Brain
FLAIR MR.
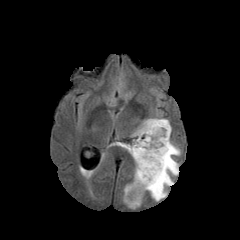
T1-weighted MR.
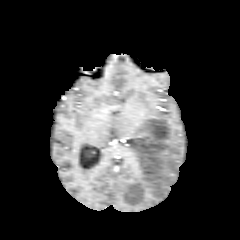
Post-contrast T1-weighted MR image.
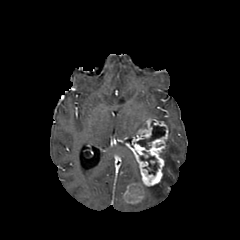
T2-weighted MR image.
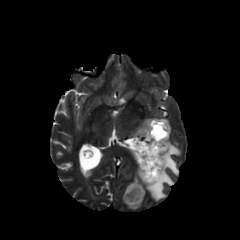
<segmentation>
  <non-enhancing_tumor_core>149 162 157 174, 137 126 165 146</non-enhancing_tumor_core>
  <edema>109 142 139 181, 145 138 181 201, 157 118 171 133</edema>
  <enhancing_tumor>122 119 169 204</enhancing_tumor>
</segmentation>